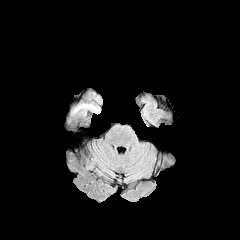
FLAIR MR.
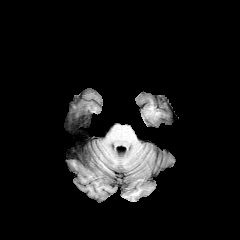
Same slice, T1-weighted MR.
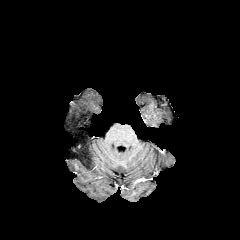
Post-contrast T1-weighted MRI.
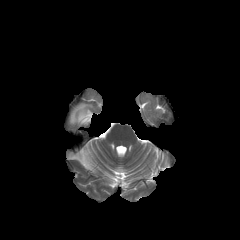
T2-weighted MR image of the same slice.
Head
Findings:
• non-enhancing tumor core: {"x1": 81, "y1": 152, "x2": 91, "y2": 166}, {"x1": 71, "y1": 108, "x2": 89, "y2": 121}
• edema: {"x1": 72, "y1": 103, "x2": 99, "y2": 114}